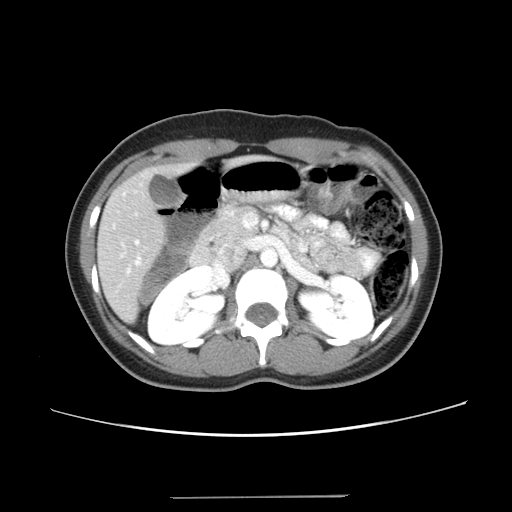 CT.
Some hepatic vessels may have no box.
hepatic vessel: left=135, top=241, right=139, bottom=244; left=127, top=268, right=130, bottom=272; left=113, top=225, right=115, bottom=227; left=136, top=257, right=141, bottom=264; left=124, top=193, right=125, bottom=195; left=121, top=253, right=124, bottom=257; left=136, top=213, right=137, bottom=215